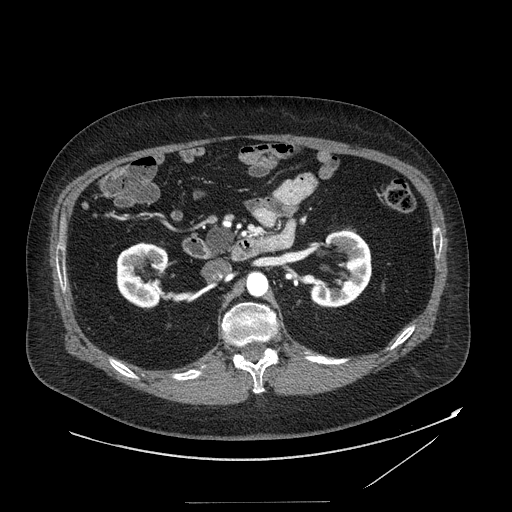
CT slice. 512x512.

pancreas:
  - region(204, 225, 234, 257)
pancreatic_tumor:
  - region(207, 227, 233, 252)